Slice 119/241. CT scan slice.
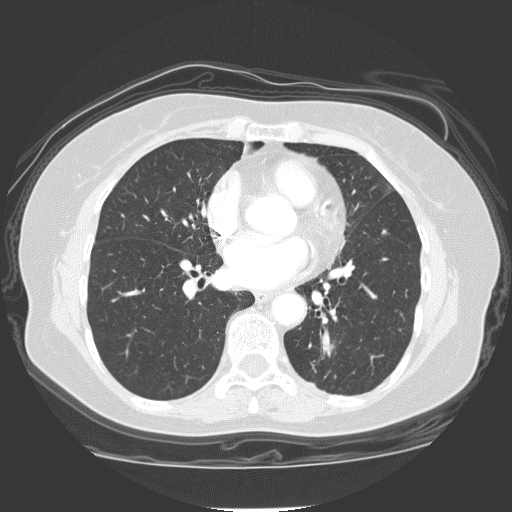 Lung tumor = left=322, top=333, right=334, bottom=352.